Heart | Image size 320x320 | MRI | Slice 61 of 100

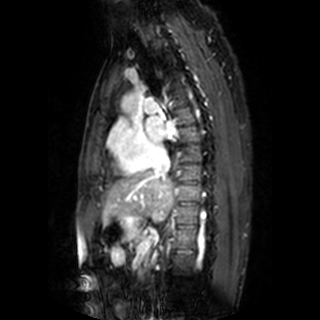

The left atrium is located at 145, 116, 175, 143.